240x240, Brain
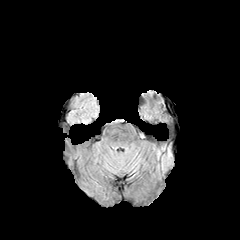
FLAIR MR image.
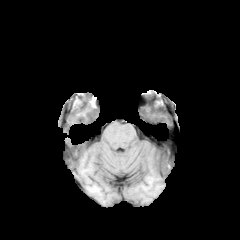
T1-weighted MRI of the same slice.
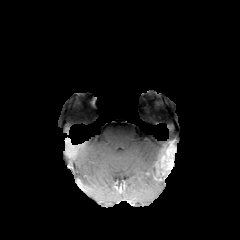
Same slice, post-contrast T1-weighted magnetic resonance.
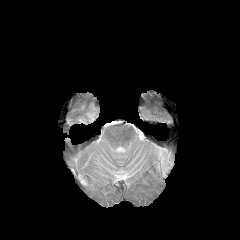
T2-weighted magnetic resonance of the same slice.
Non-enhancing tumor core — 153,142,175,180.